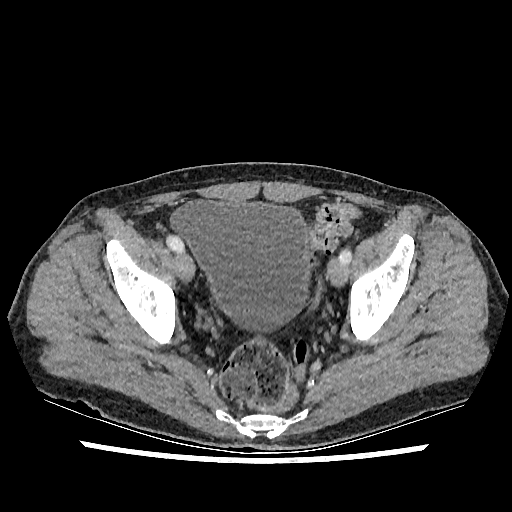 CT, Pelvis, 512x512 px
Segmented structures:
* urinary bladder: <bbox>175, 198, 313, 333</bbox>